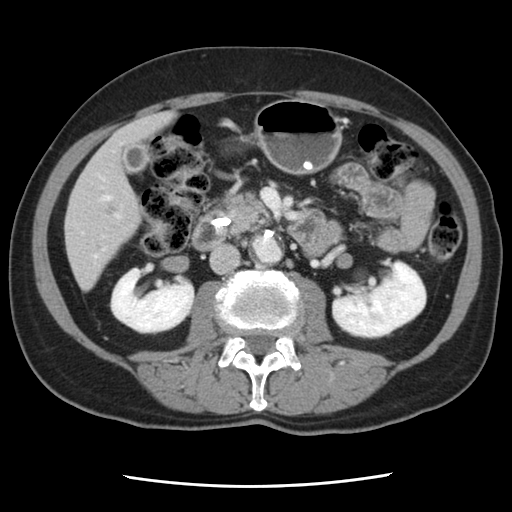 CT

2 pancreas regions are bounded by (247, 212, 269, 232), (223, 205, 232, 232). The pancreatic tumor lies within (224, 191, 267, 235).